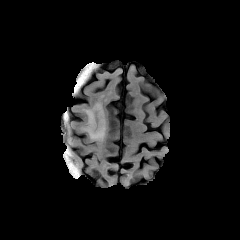
FLAIR MR image.
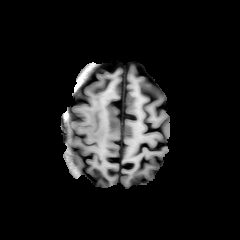
T1-weighted MRI of the same slice.
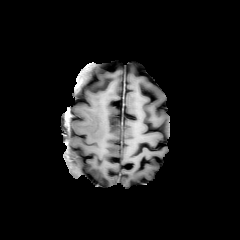
Same slice, post-contrast T1-weighted magnetic resonance.
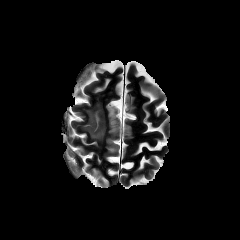
Same slice, T2-weighted MR image.
<segmentation>
  <edema>(left=85, top=104, right=105, bottom=140)</edema>
</segmentation>